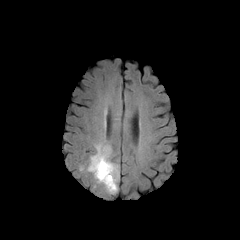
FLAIR MRI.
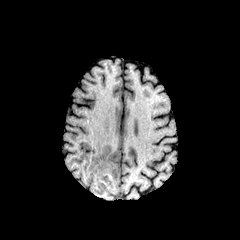
T1-weighted MR image.
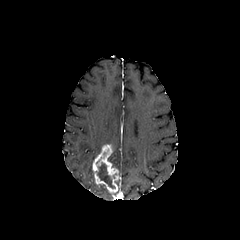
Same slice, post-contrast T1-weighted MR image.
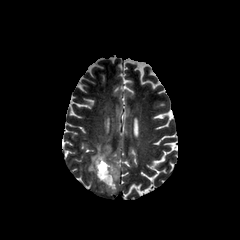
T2-weighted MRI.
Brain.
Enhancing tumor: [92, 144, 119, 193].
Non-enhancing tumor core: [97, 162, 115, 189].
Edema: [103, 104, 107, 131], [86, 133, 106, 172].